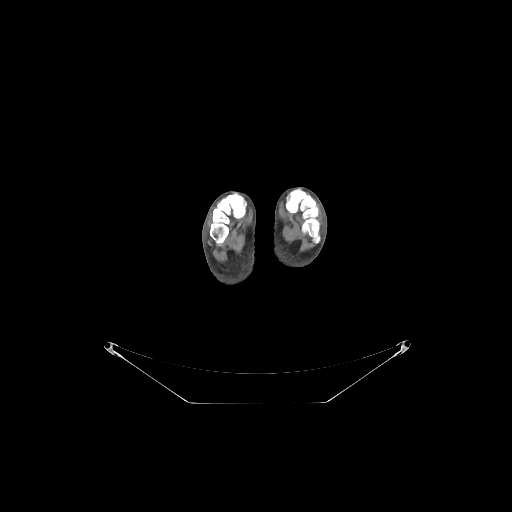 CT image, 512x512 px
2 bone regions appear at <bbox>286, 189, 319, 242</bbox>, <bbox>210, 194, 246, 242</bbox>.